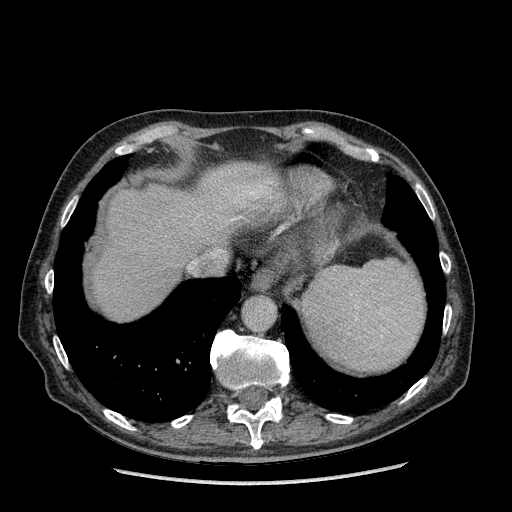 512x512, CT scan slice

Liver at 92 163 279 321.